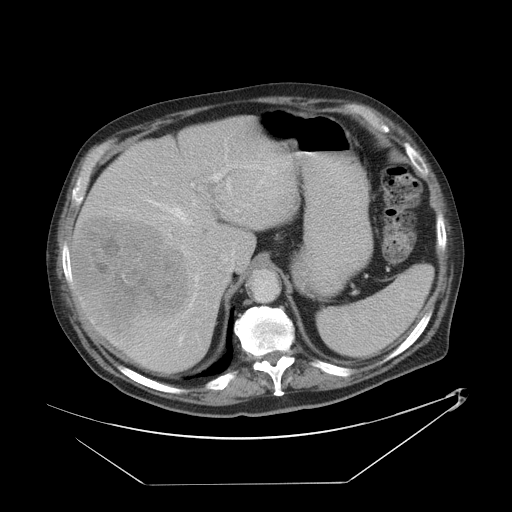
Abdomen; 512x512 px; CT
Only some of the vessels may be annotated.
{"partial": true, "hepatic_vessel": {"n_total": 21, "boxes": ["146,199,197,225", "264,166,276,174", "283,163,288,169", "196,229,199,231", "181,246,186,253", "226,178,231,190", "190,293,197,306", "179,335,183,345", "190,183,194,186", "209,144,237,181", "236,209,240,211", "195,276,198,286", "168,234,171,236", "256,176,268,187", "190,196,198,209"]}, "liver_tumor": ["72,216,193,340"]}